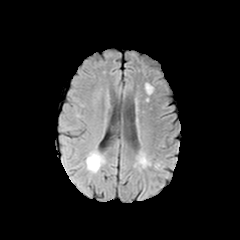
FLAIR MR image.
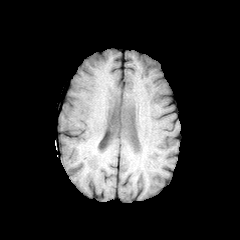
T1-weighted MR.
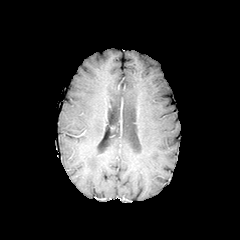
Post-contrast T1-weighted MRI of the same slice.
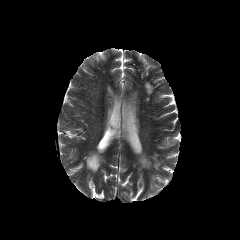
T2-weighted MRI.
240x240 | Brain
Edema at [86,154,101,171].